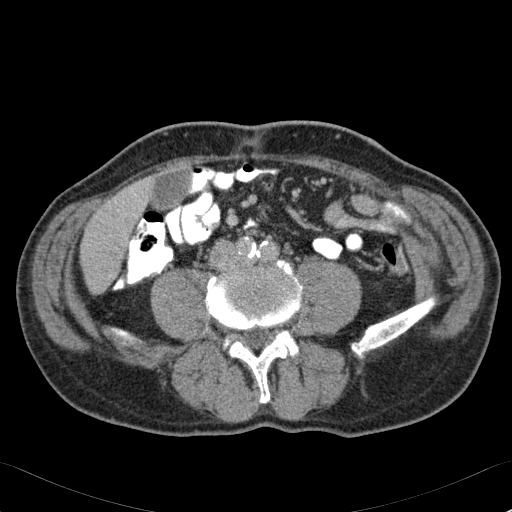 CT slice
The liver is at <box>82,178,148,292</box>.